Liver. Field of view 472x472 mm. CT slice.

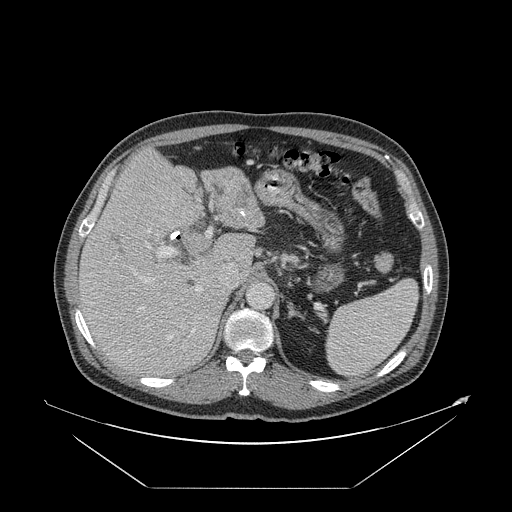 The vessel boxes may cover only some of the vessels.
Largest 15 of 22 hepatic vessel regions — bbox=[195, 285, 202, 291]; bbox=[196, 197, 201, 210]; bbox=[140, 277, 152, 282]; bbox=[115, 253, 117, 257]; bbox=[206, 228, 211, 237]; bbox=[110, 258, 114, 262]; bbox=[156, 246, 175, 256]; bbox=[165, 332, 176, 340]; bbox=[130, 269, 136, 274]; bbox=[170, 227, 178, 239]; bbox=[192, 326, 195, 332]; bbox=[137, 307, 143, 312]; bbox=[241, 254, 244, 257]; bbox=[211, 253, 240, 292]; bbox=[210, 197, 212, 207].